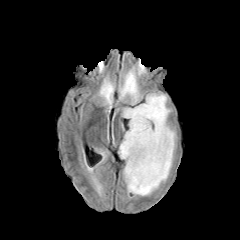
FLAIR MR.
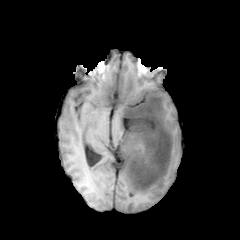
T1-weighted MR.
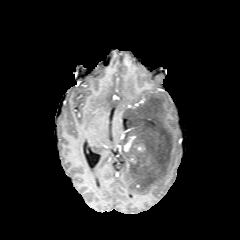
Post-contrast T1-weighted MR of the same slice.
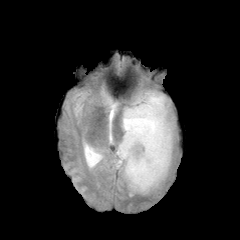
T2-weighted MRI of the same slice.
Enhancing tumor: bounding box left=123, top=136, right=135, bottom=151.
Edema: bounding box left=122, top=85, right=175, bottom=195; left=134, top=138, right=144, bottom=147; left=134, top=148, right=145, bottom=159; left=125, top=74, right=133, bottom=84; left=102, top=89, right=113, bottom=105.
Non-enhancing tumor core: bounding box left=118, top=94, right=171, bottom=194.